Field of view 350 mm wide, 2.00 mm slice spacing; Abdomen; CT image; Slice index 199
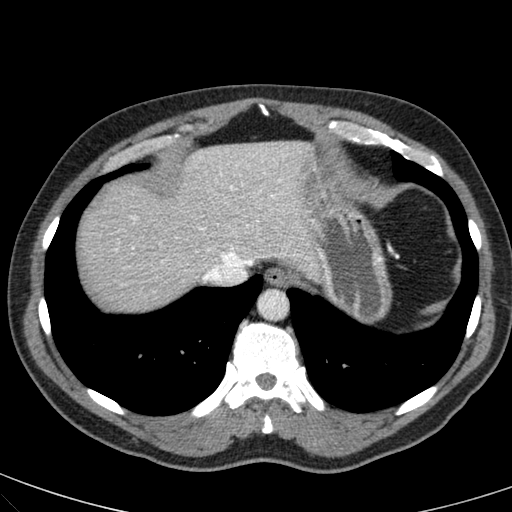
The liver is bounded by [x1=81, y1=141, x2=316, y2=309].